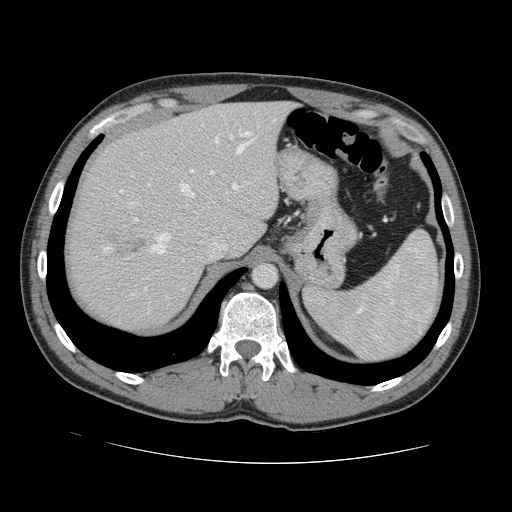
CT slice. Abdomen.

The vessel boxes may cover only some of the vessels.
Liver tumor: bounding box (119, 238, 144, 254).
Principal 15 of 22 hepatic vessel regions: bounding box (127, 202, 137, 206), (229, 134, 232, 139), (273, 118, 275, 121), (210, 171, 213, 174), (149, 233, 169, 253), (190, 169, 193, 172), (144, 287, 145, 290), (215, 137, 217, 142), (232, 182, 236, 189), (147, 307, 149, 312), (180, 184, 192, 196), (243, 181, 248, 182), (119, 190, 123, 193), (236, 129, 252, 154), (133, 217, 137, 221).